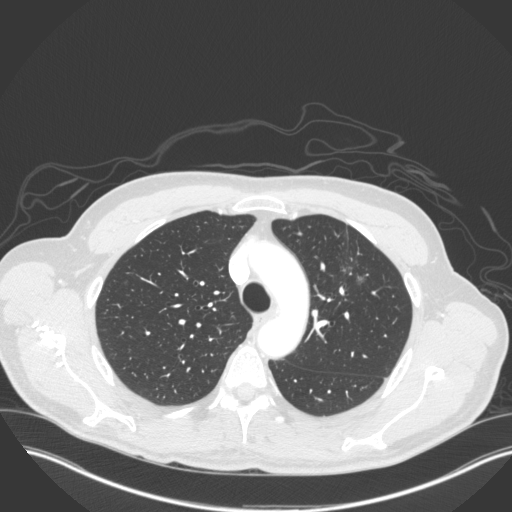

Image size 512x512, Lung, Computed tomography
Lung tumor: bounding box [339, 266, 367, 284].